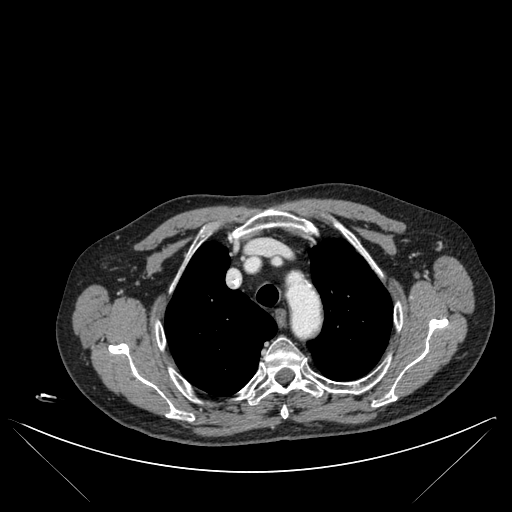
CT scan slice

bone: <bbox>236, 338, 390, 404</bbox>, <bbox>169, 368, 199, 401</bbox>, <bbox>394, 302, 402, 329</bbox>, <bbox>230, 209, 316, 239</bbox>, <bbox>372, 318, 448, 406</bbox>, <bbox>108, 343, 194, 420</bbox>, <bbox>281, 406, 287, 418</bbox>, <bbox>155, 322, 165, 349</bbox>, <bbox>335, 222, 379, 272</bbox> | lung: <bbox>256, 285, 278, 306</bbox>, <bbox>165, 242, 277, 395</bbox>, <bbox>308, 239, 392, 380</bbox>